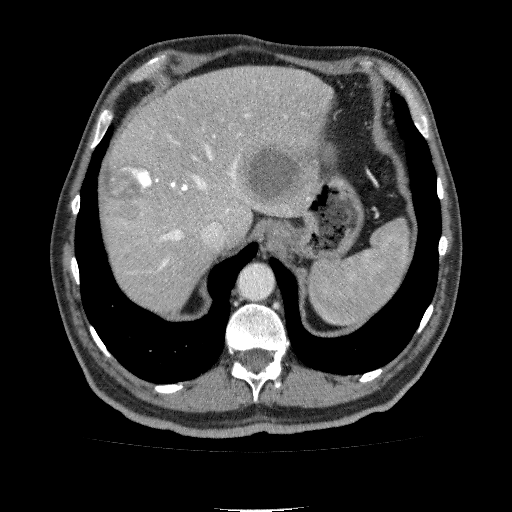

CT scan slice.
Liver = 101, 68, 332, 317.
Focal liver lesion = 100, 157, 156, 221; 239, 141, 317, 206.